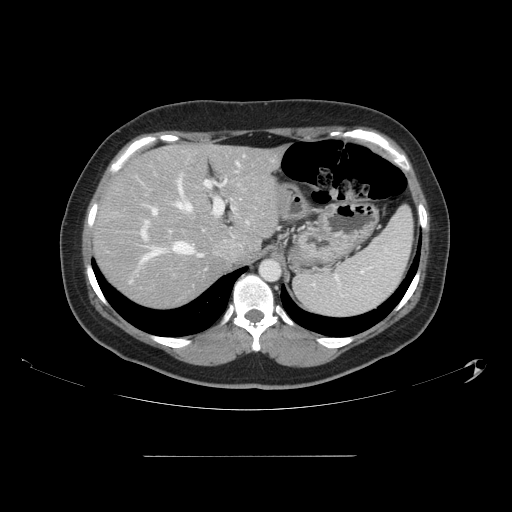
512x512; CT image
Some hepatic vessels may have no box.
<segmentation>
  <hepatic_vessel>{"x1": 214, "y1": 199, "x2": 223, "y2": 214}, {"x1": 198, "y1": 254, "x2": 202, "y2": 256}, {"x1": 203, "y1": 181, "x2": 210, "y2": 186}, {"x1": 175, "y1": 201, "x2": 190, "y2": 210}, {"x1": 142, "y1": 248, "x2": 160, "y2": 261}, {"x1": 178, "y1": 178, "x2": 180, "y2": 191}, {"x1": 172, "y1": 242, "x2": 193, "y2": 253}, {"x1": 153, "y1": 209, "x2": 156, "y2": 214}, {"x1": 141, "y1": 220, "x2": 148, "y2": 237}</hepatic_vessel>
</segmentation>